Slice 43 of 101 | CT scan slice | Field of view 389x389 mm
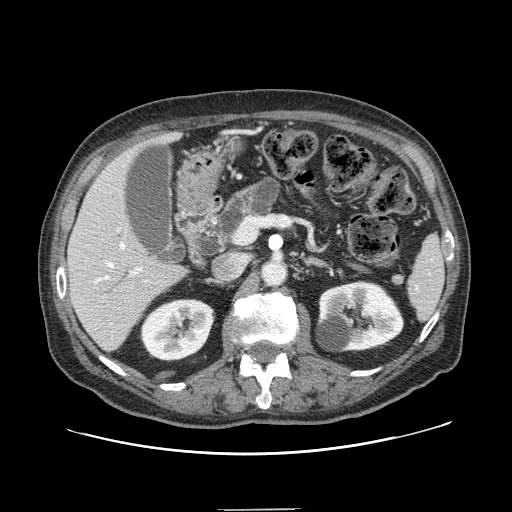 pancreas: box=[212, 177, 282, 233]